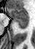
Medial temporal lobe. MRI. 35x49 px. <segmentation>
  <anterior_hippocampus>7 8 28 20</anterior_hippocampus>
  <posterior_hippocampus>16 21 27 28</posterior_hippocampus>
</segmentation>